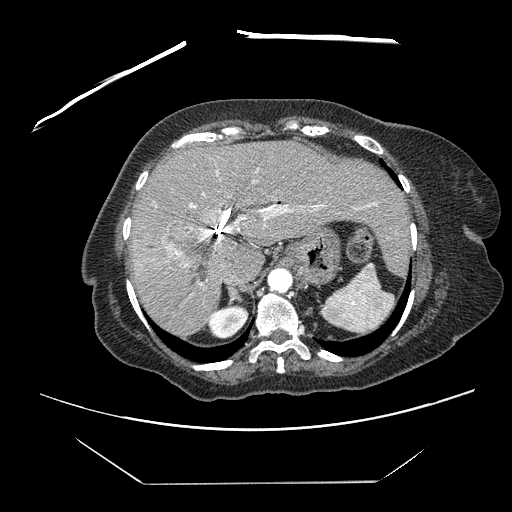
CT
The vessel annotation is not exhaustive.
Annotated regions:
• hepatic vessel: <bbox>259, 205, 292, 220</bbox>, <bbox>153, 202, 156, 206</bbox>, <bbox>311, 204, 324, 210</bbox>, <bbox>190, 203, 195, 207</bbox>, <bbox>227, 216, 246, 232</bbox>, <bbox>202, 193, 204, 195</bbox>, <bbox>356, 208, 359, 208</bbox>, <bbox>219, 238, 220, 242</bbox>
• liver tumor: <bbox>165, 224, 218, 267</bbox>